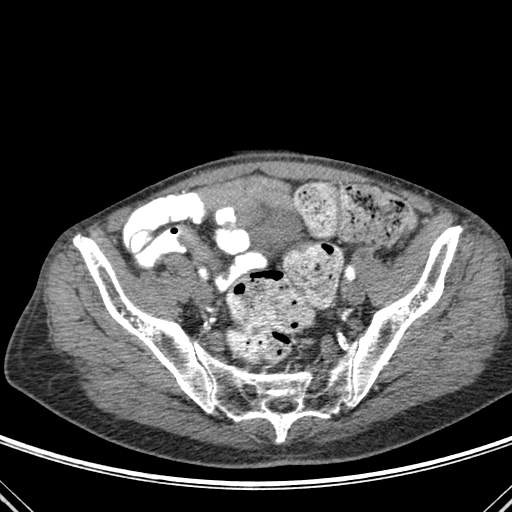
Image size 512x512 | CT image
The bone is located at x1=73 y1=226 x2=462 y2=442.